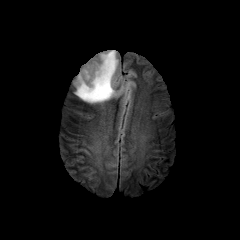
FLAIR MR.
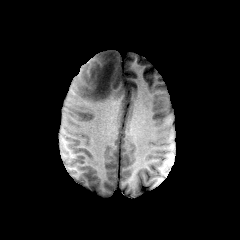
T1-weighted MRI of the same slice.
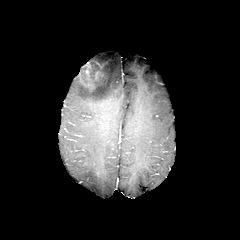
Post-contrast T1-weighted magnetic resonance.
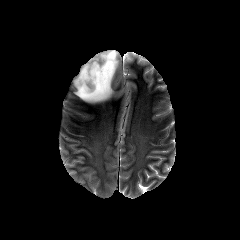
Same slice, T2-weighted MRI.
Brain
Findings:
• non-enhancing tumor core: (x1=79, y1=55, x2=115, y2=94)
• edema: (x1=74, y1=50, x2=129, y2=103)